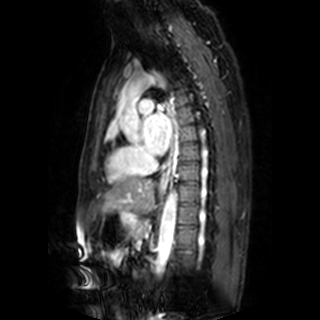
320x320 px, MRI slice
Left atrium — (143, 111, 171, 155).